Field of view 240x240 mm, 240x240 px, Slice 104/155
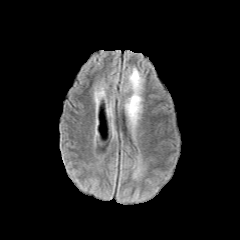
FLAIR MRI.
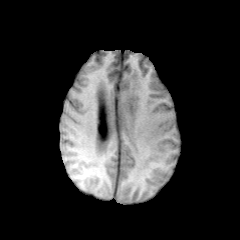
T1-weighted magnetic resonance.
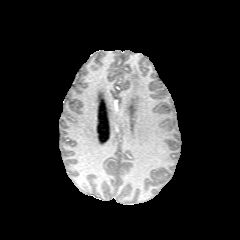
Post-contrast T1-weighted MRI of the same slice.
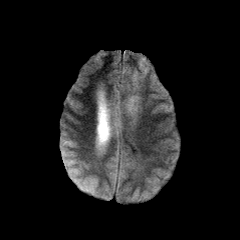
T2-weighted MRI of the same slice.
The edema appears at box=[124, 68, 143, 126].